CT | Slice 294/756

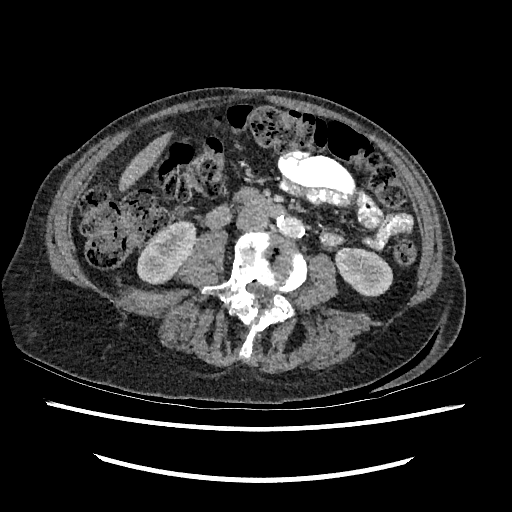
kidney:
  - (x1=336, y1=249, x2=392, y2=295)
  - (x1=138, y1=223, x2=195, y2=283)
liver:
  - (x1=119, y1=132, x2=170, y2=190)